Slice 369 of 771 | Field of view 400 mm wide, 0.80 mm slice spacing | Abdomen | Computed tomography
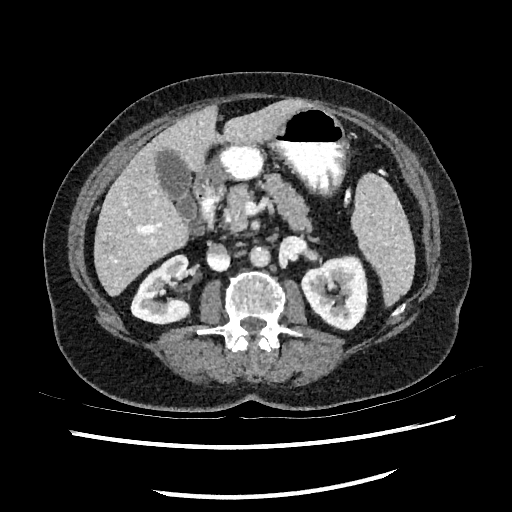 2 liver regions are bounded by {"x1": 93, "y1": 105, "x2": 216, "y2": 297}, {"x1": 223, "y1": 98, "x2": 306, "y2": 144}. The liver lesion lies within {"x1": 101, "y1": 241, "x2": 114, "y2": 254}. 2 kidney regions are located at {"x1": 131, "y1": 255, "x2": 188, "y2": 323}, {"x1": 302, "y1": 258, "x2": 366, "y2": 329}.